Head.
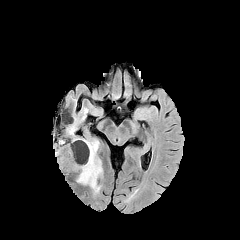
FLAIR MR image.
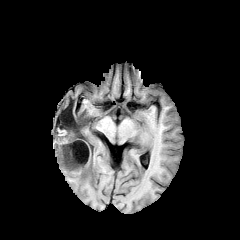
Same slice, T1-weighted MR image.
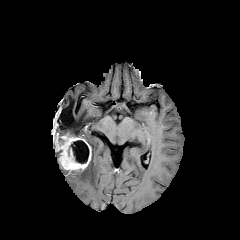
Post-contrast T1-weighted MR.
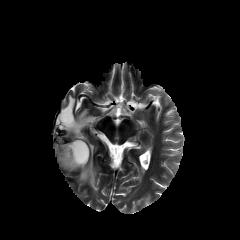
Same slice, T2-weighted MR image.
3 edema regions are bounded by (58, 126, 68, 135), (67, 96, 88, 121), (71, 125, 102, 192). The enhancing tumor lies within (55, 135, 89, 169). 3 non-enhancing tumor core regions are bounded by (70, 140, 89, 163), (53, 132, 67, 147), (64, 120, 85, 136).